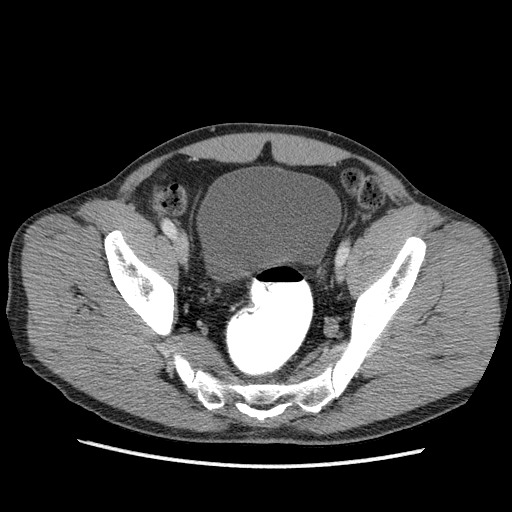

CT slice; 512x512
Urinary bladder — 197 166 340 282.